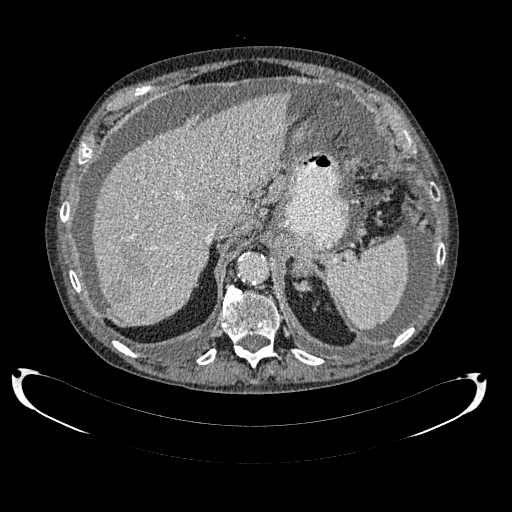
Liver, Computed tomography

5 hepatic lesion regions are bounded by {"x1": 108, "y1": 281, "x2": 128, "y2": 301}, {"x1": 122, "y1": 245, "x2": 145, "y2": 275}, {"x1": 191, "y1": 199, "x2": 216, "y2": 223}, {"x1": 137, "y1": 310, "x2": 145, "y2": 320}, {"x1": 231, "y1": 158, "x2": 241, "y2": 170}. The liver is at {"x1": 92, "y1": 92, "x2": 292, "y2": 325}.